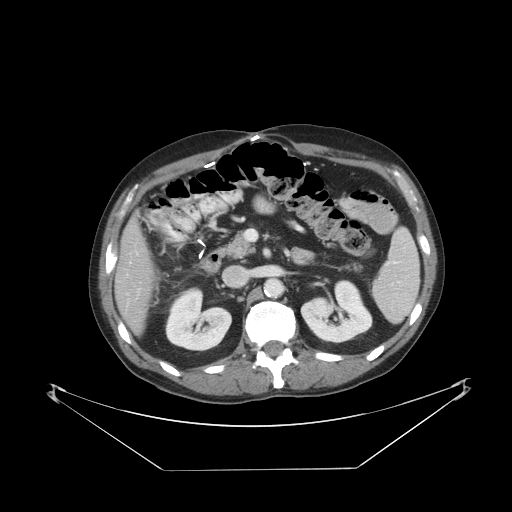

CT image, Liver
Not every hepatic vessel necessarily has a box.
{"hepatic_vessel": ["<box>136,252,138,255</box>", "<box>129,262,130,263</box>", "<box>127,293,128,295</box>", "<box>137,288,140,293</box>"]}